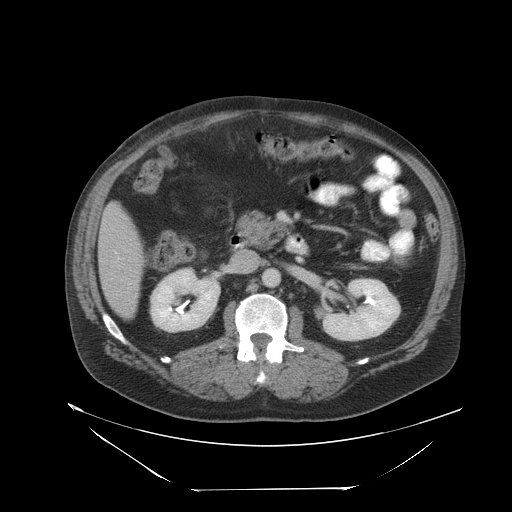
Liver, CT slice
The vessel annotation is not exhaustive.
The hepatic vessel lies within (114, 251, 115, 252).